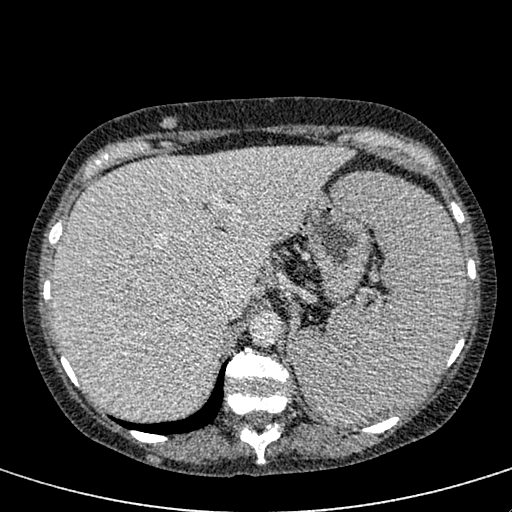
Computed tomography, Abdomen

<segmentation>
  <liver>[53,147,356,419]</liver>
</segmentation>